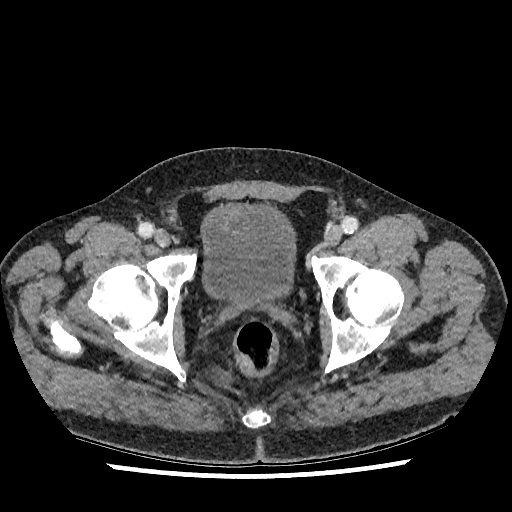 512x512 px; CT scan slice
The urinary bladder is bounded by x1=201, y1=203, x2=296, y2=309.